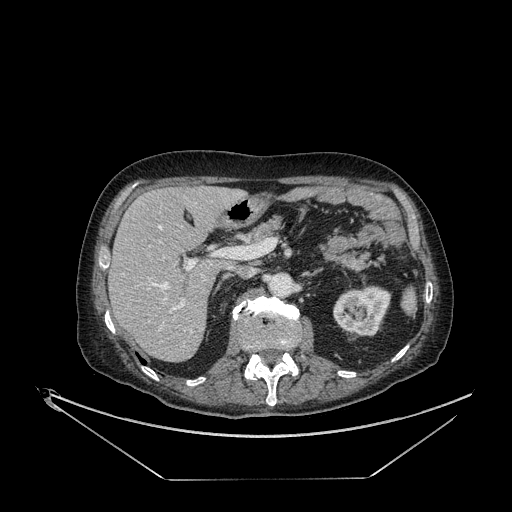
CT image | Liver
The liver is located at [108,186,244,361]. The kidney is located at [333,286,390,335].